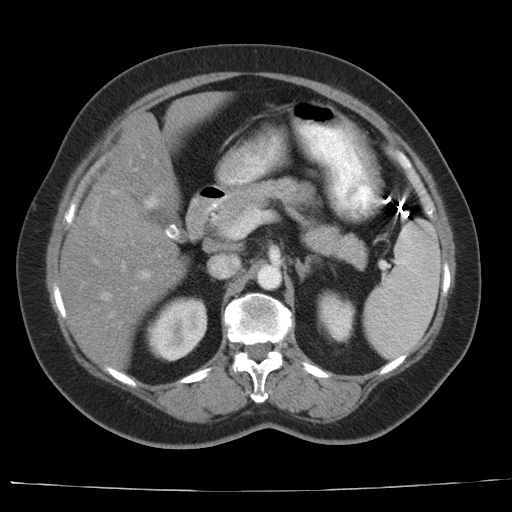

CT slice
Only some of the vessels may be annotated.
Liver tumor: bounding box left=98, top=191, right=161, bottom=240.
Hepatic vessel: bounding box left=141, top=273, right=147, bottom=277; left=101, top=293, right=109, bottom=299.